CT

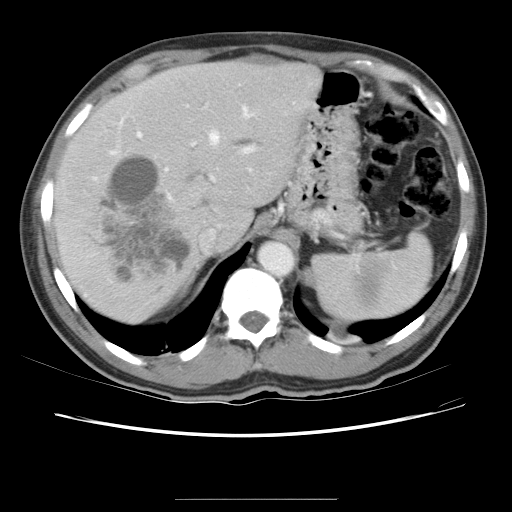 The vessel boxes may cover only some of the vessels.
hepatic vessel: left=210, top=130, right=218, bottom=143; left=191, top=141, right=193, bottom=145; left=120, top=121, right=121, bottom=124; left=168, top=194, right=172, bottom=200; left=137, top=132, right=141, bottom=136; left=111, top=150, right=115, bottom=154; left=242, top=105, right=252, bottom=117; left=242, top=145, right=255, bottom=152; left=210, top=175, right=214, bottom=179; left=248, top=168, right=251, bottom=170; left=165, top=168, right=167, bottom=170 | liver tumor: left=93, top=148, right=192, bottom=291